Brain, Field of view 240 mm wide, 1.00 mm slice spacing, 240x240
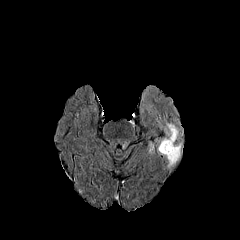
FLAIR MRI.
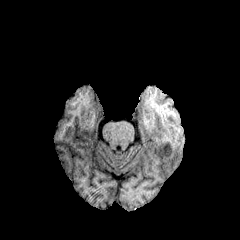
Same slice, T1-weighted MR.
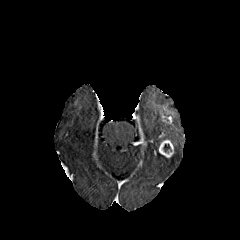
Post-contrast T1-weighted MR image.
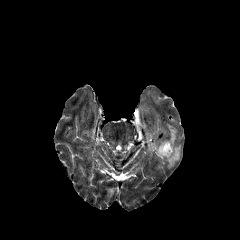
T2-weighted MR.
Enhancing tumor: 158, 138, 174, 158.
Edema: 148, 118, 183, 169.